Brain | 240x240 | Slice 70 of 155
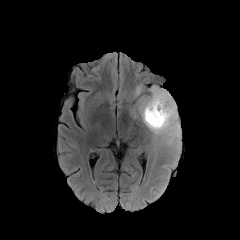
FLAIR MR.
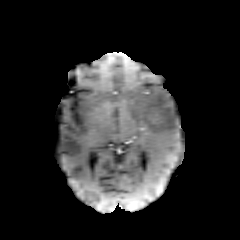
T1-weighted MRI.
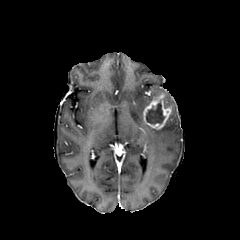
Post-contrast T1-weighted magnetic resonance of the same slice.
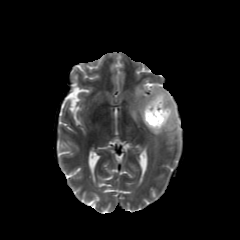
T2-weighted MRI.
Enhancing tumor = box=[143, 92, 172, 129].
Non-enhancing tumor core = box=[146, 102, 164, 123].
Edema = box=[134, 83, 145, 97]; box=[136, 85, 181, 156].